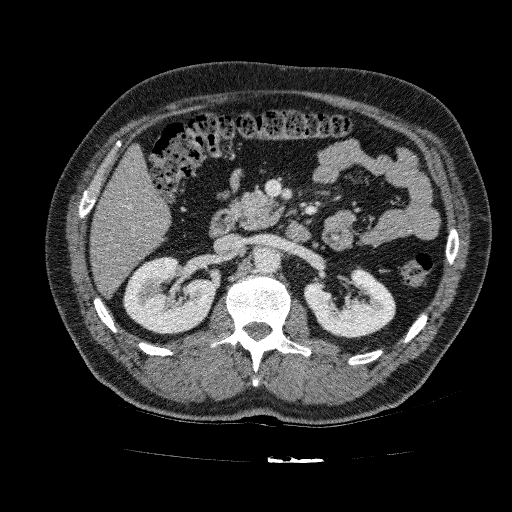
CT image
The liver is bounded by 90:144:170:297. 2 kidney regions are bounded by 305:270:394:336, 124:257:216:333.